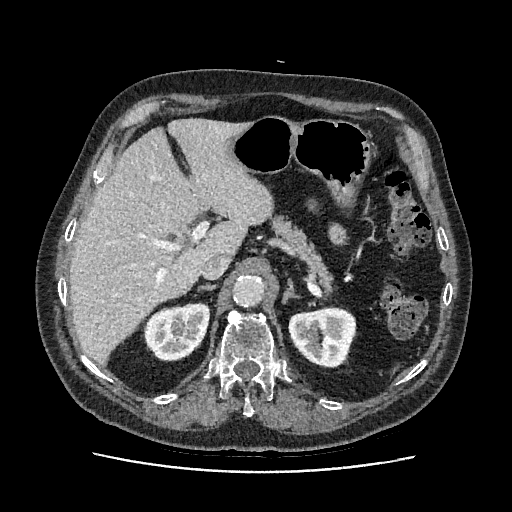
CT
kidney:
  - <box>289,309,355,366</box>
  - <box>145,304,208,359</box>
liver:
  - <box>69,119,272,365</box>